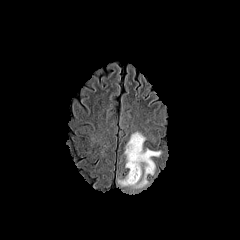
FLAIR MR.
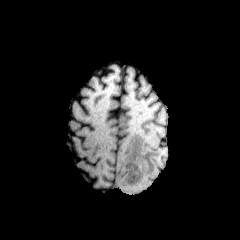
Same slice, T1-weighted magnetic resonance.
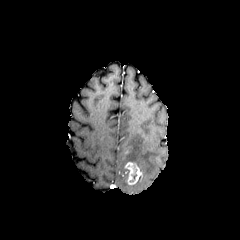
Post-contrast T1-weighted MR.
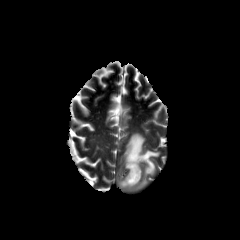
T2-weighted magnetic resonance.
enhancing_tumor:
  - (124, 161, 142, 184)
edema:
  - (117, 133, 159, 193)